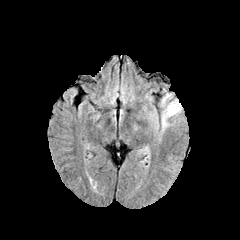
FLAIR MR.
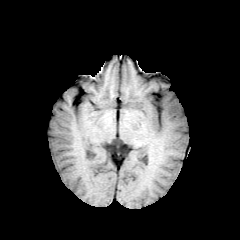
T1-weighted MRI.
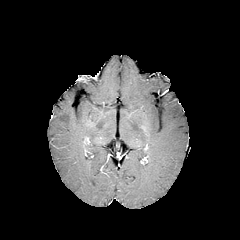
Same slice, post-contrast T1-weighted MR image.
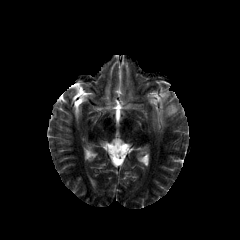
T2-weighted magnetic resonance.
240x240, Brain
{
  "edema": [
    "region(144, 92, 182, 136)"
  ]
}